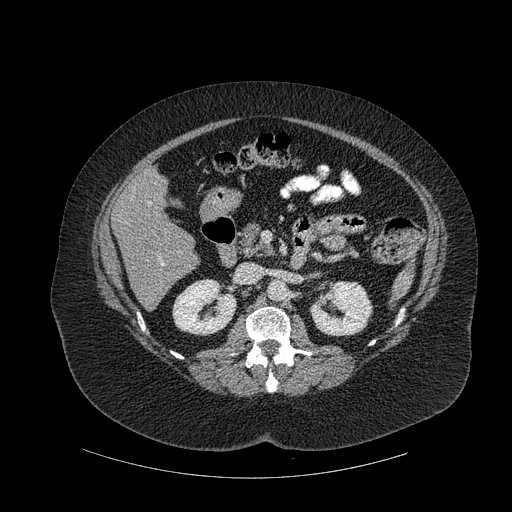 Image size 512x512. CT slice.
Kidney — (x1=311, y1=282, x2=371, y2=335), (x1=173, y1=279, x2=235, y2=334).
Bone — (x1=137, y1=312, x2=144, y2=330), (x1=266, y1=369, x2=277, y2=391), (x1=245, y1=307, x2=311, y2=367), (x1=396, y1=309, x2=404, y2=324).
Liver — (x1=112, y1=172, x2=199, y2=304).